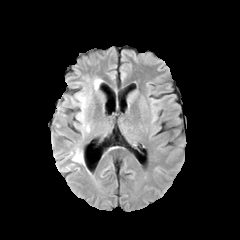
FLAIR MR image.
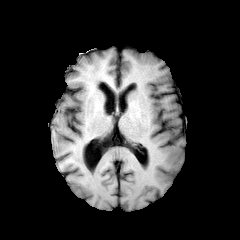
T1-weighted MR.
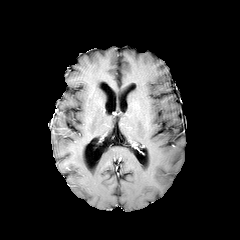
Same slice, post-contrast T1-weighted magnetic resonance.
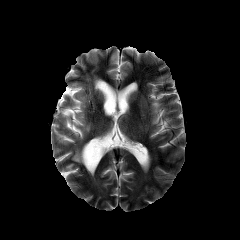
T2-weighted MRI.
Head.
Edema = x1=68 y1=148 x2=83 y2=163, x1=69 y1=77 x2=102 y2=138.